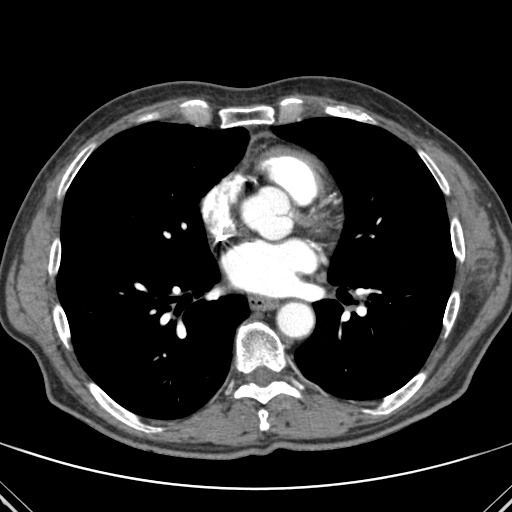
CT; Thorax
[15/16] bone: region(364, 373, 425, 414); region(48, 239, 60, 274); region(181, 100, 207, 107); region(89, 383, 161, 432); region(419, 151, 449, 193); region(58, 145, 93, 194); region(236, 322, 285, 373); region(443, 291, 459, 335); region(219, 106, 274, 127); region(326, 107, 370, 121); region(234, 381, 301, 403); region(258, 409, 269, 429); region(280, 98, 301, 106); region(53, 305, 69, 347); region(451, 218, 464, 261) | lung: region(57, 122, 249, 419); region(272, 117, 454, 399)